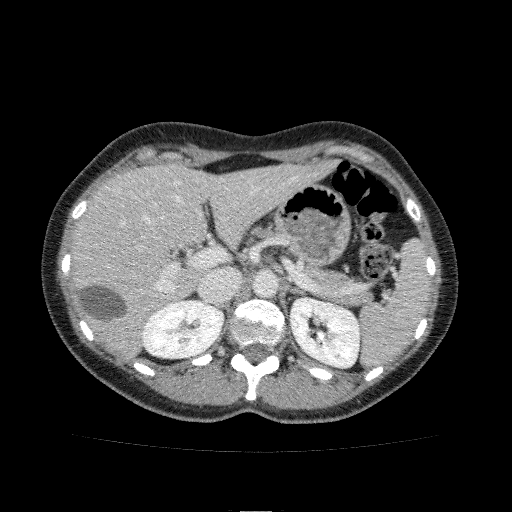

CT image, Image size 512x512
kidney: l=142, t=301, r=223, b=358; l=290, t=298, r=359, b=367 | liver: l=71, t=161, r=334, b=358